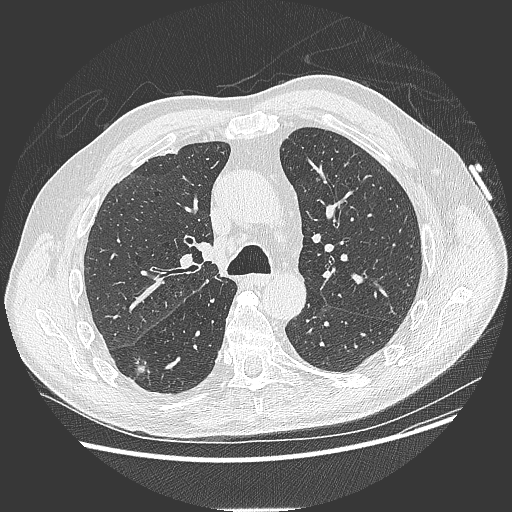
CT scan slice. The lung tumor appears at 129:361:147:381.